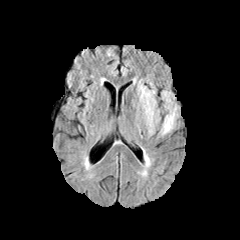
FLAIR MR.
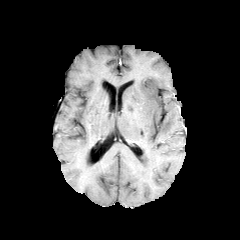
T1-weighted MRI.
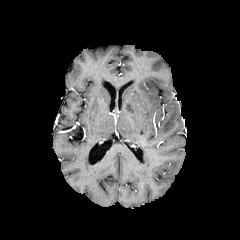
Same slice, post-contrast T1-weighted MR image.
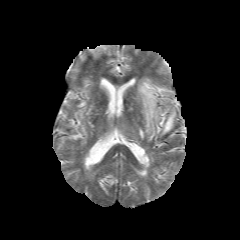
Same slice, T2-weighted MRI.
Brain | Image size 240x240
Findings:
• edema: (x1=137, y1=79, x2=177, y2=135)